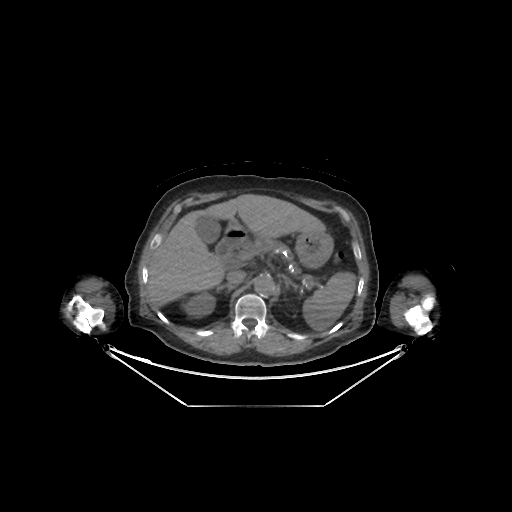
512x512; CT slice
Kidney: <box>179,289,215,317</box>.
Bone: <box>358,279,363,294</box>, <box>404,295,434,334</box>, <box>158,312,168,322</box>, <box>329,323,341,333</box>, <box>68,295,104,332</box>, <box>143,268,147,282</box>, <box>233,294,266,337</box>, <box>197,331,212,335</box>.
Liver: <box>147,195,324,299</box>.